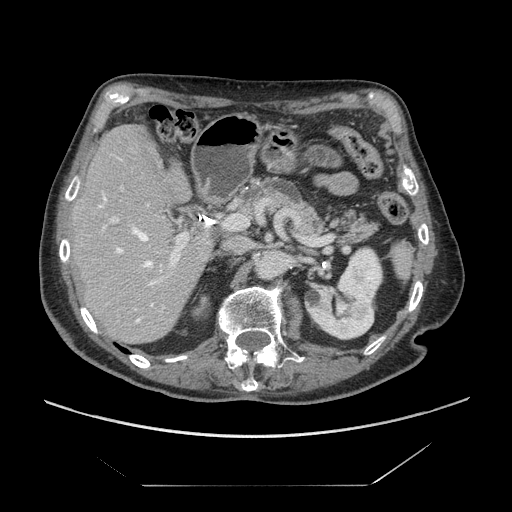
Computed tomography

Findings:
* pancreas: rect(219, 173, 383, 246)